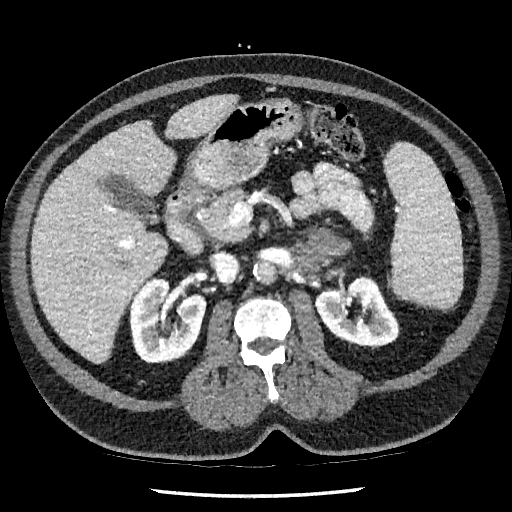 512x512 px; CT image
The liver lesion lies within box(118, 260, 132, 269). 2 liver regions are located at box(166, 94, 236, 138); box(31, 121, 174, 362). 2 kidney regions are bounded by box(316, 278, 397, 345); box(131, 279, 205, 361).